Liver, Field of view 412 mm wide, 5.00 mm slice spacing, Image size 512x512, Computed tomography, Slice index 38
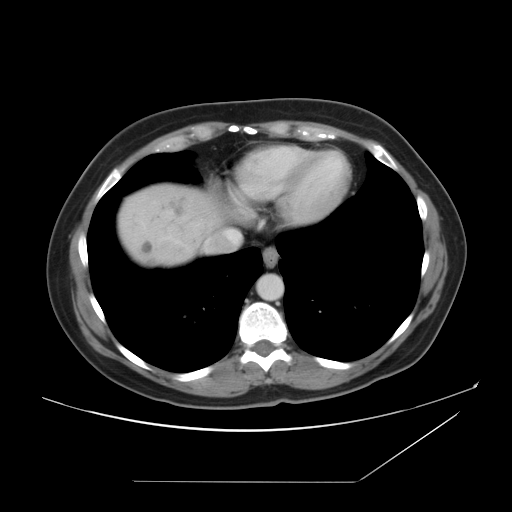 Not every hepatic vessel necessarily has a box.
- liver tumor: (left=140, top=240, right=153, bottom=254)
- hepatic vessel: (left=227, top=232, right=238, bottom=240)